240x240 px. Brain. Slice 123 of 155.
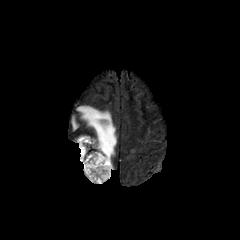
FLAIR MR image.
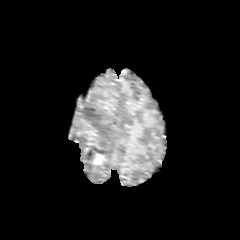
T1-weighted MR image of the same slice.
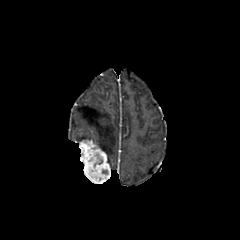
Post-contrast T1-weighted magnetic resonance of the same slice.
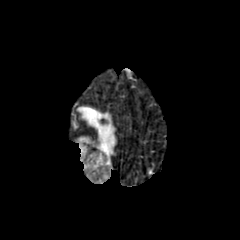
Same slice, T2-weighted MR.
<segmentation>
  <edema>[76,106,116,164]</edema>
  <enhancing_tumor>[75,138,111,183]</enhancing_tumor>
</segmentation>